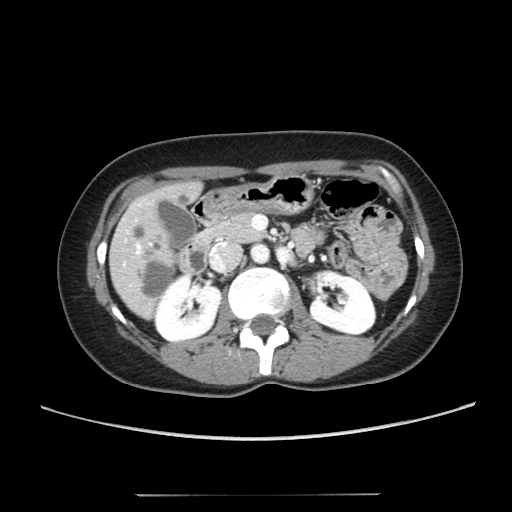
CT slice, Abdomen

Annotated regions:
• focal liver lesion: [131, 224, 146, 239], [137, 248, 171, 298], [179, 196, 190, 204]
• liver: [109, 181, 204, 321]
• kidney: [311, 273, 374, 333], [156, 276, 220, 340]